Slice index 9; MR; Medial temporal lobe; 38x48

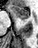
The anterior hippocampus is located at (left=9, top=5, right=29, bottom=19).